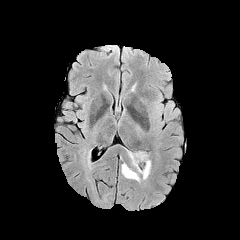
FLAIR magnetic resonance.
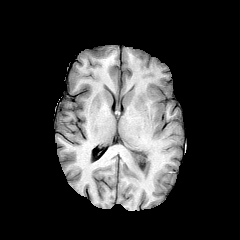
T1-weighted MRI.
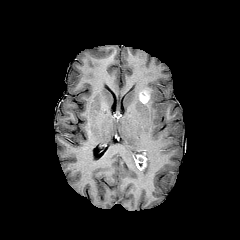
Post-contrast T1-weighted magnetic resonance of the same slice.
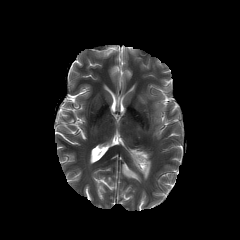
Same slice, T2-weighted MRI.
Head.
{
  "edema": [
    "left=126, top=149, right=151, bottom=179",
    "left=121, top=162, right=140, bottom=182"
  ],
  "enhancing_tumor": [
    "left=139, top=90, right=149, bottom=103",
    "left=135, top=155, right=146, bottom=169"
  ]
}